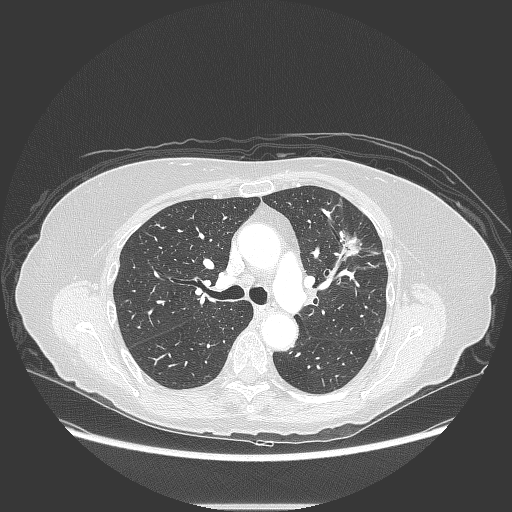
CT; 512x512 px
<segmentation>
  <lung_tumor>(338, 227, 363, 263)</lung_tumor>
</segmentation>